FLAIR MR.
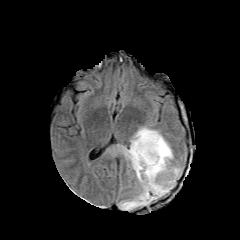
T1-weighted MR.
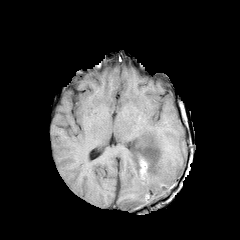
Post-contrast T1-weighted MRI.
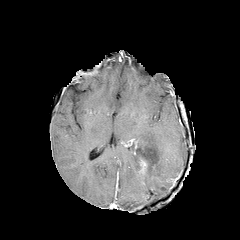
T2-weighted MRI.
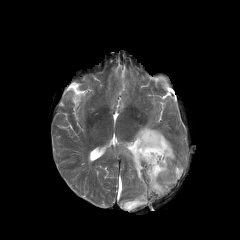
Head
{"non-enhancing_tumor_core": ["129:139:139:153"], "edema": ["117:122:181:210"]}